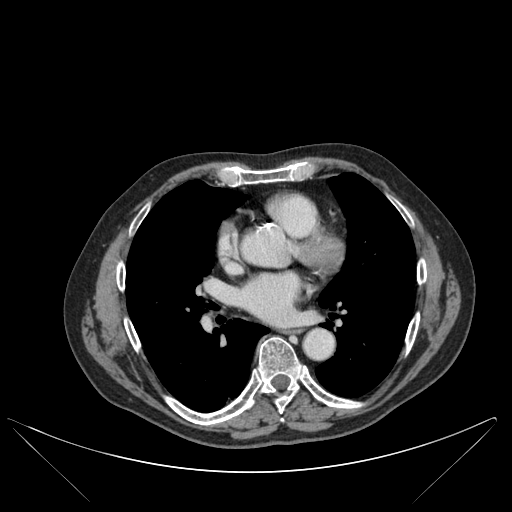

CT scan slice; 512x512; Chest
Lung at 315, 173, 415, 397; 126, 180, 268, 411.
Bone at 405, 313, 419, 352; 124, 318, 140, 351; 417, 259, 426, 284; 130, 208, 148, 229; 224, 163, 305, 184; 165, 337, 361, 424; 397, 203, 411, 220; 116, 262, 125, 290.